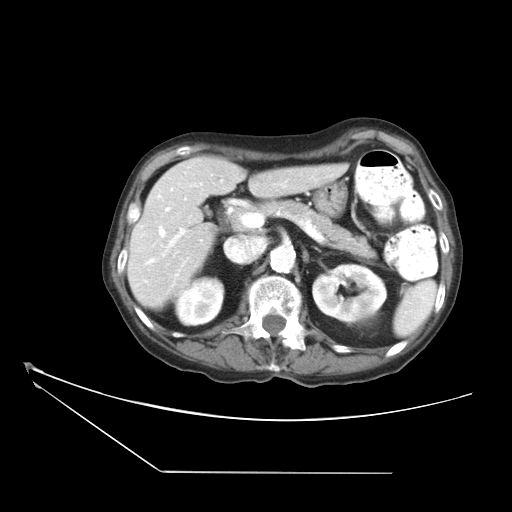
Image size 512x512, CT slice
pancreas:
  - bbox(219, 199, 376, 260)